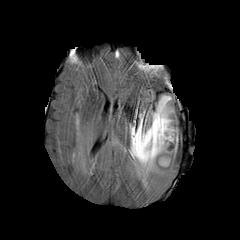
FLAIR MR image.
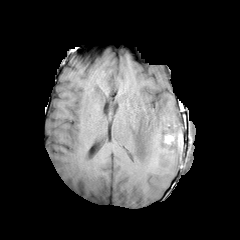
T1-weighted MR.
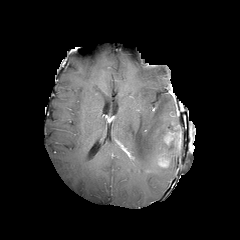
Same slice, post-contrast T1-weighted MR.
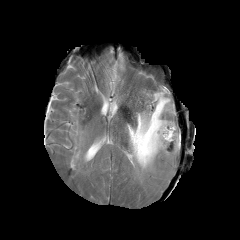
T2-weighted magnetic resonance.
Brain
enhancing_tumor:
  - 164,132,174,143
edema:
  - 126,94,177,176
non-enhancing_tumor_core:
  - 167,131,178,144